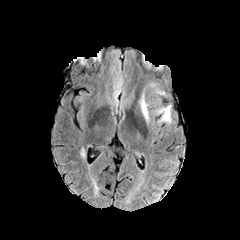
FLAIR magnetic resonance.
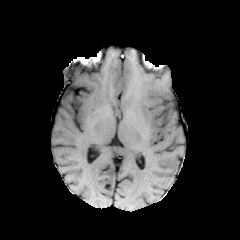
Same slice, T1-weighted MRI.
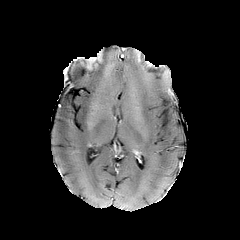
Post-contrast T1-weighted MR image.
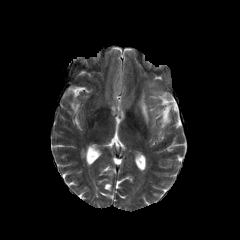
T2-weighted MRI of the same slice.
Brain.
edema:
  - <box>140,94,149,121</box>
  - <box>158,104,171,122</box>